Pelvis, Image width 360 mm, CT
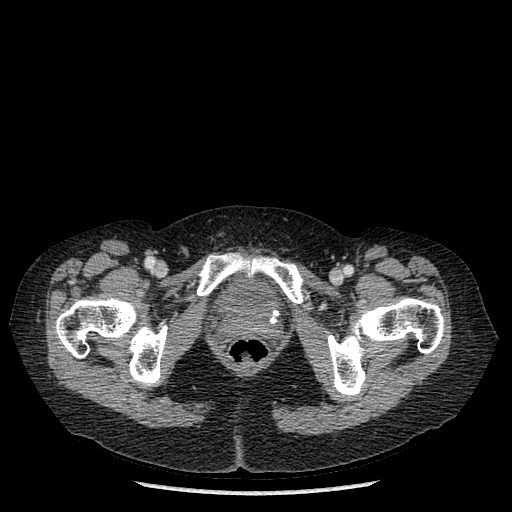

- urinary bladder: [204,270,295,340]
- bone: [54,295,167,386], [327,298,444,397], [197,253,303,303]